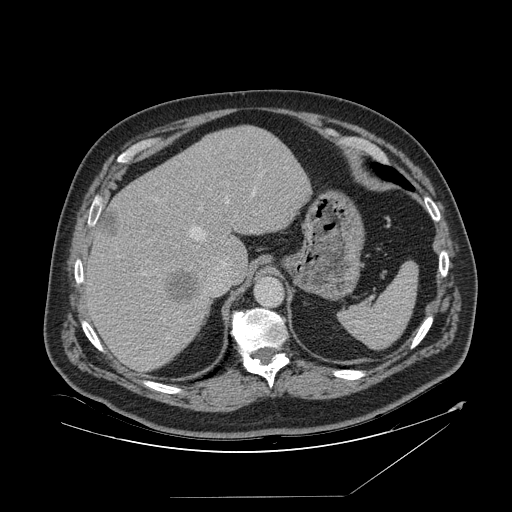
CT slice, 512x512 px
Spleen at {"x1": 337, "y1": 262, "x2": 418, "y2": 348}.